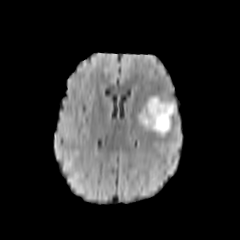
FLAIR MRI.
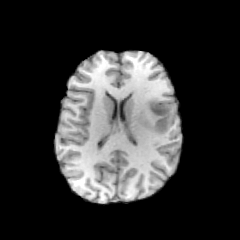
T1-weighted MRI of the same slice.
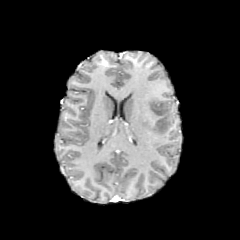
Post-contrast T1-weighted MR.
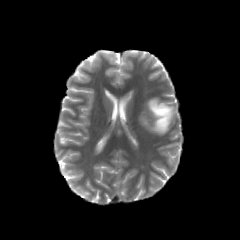
Same slice, T2-weighted MRI.
Brain
* edema: 139:99:170:134
* non-enhancing tumor core: 150:98:174:132